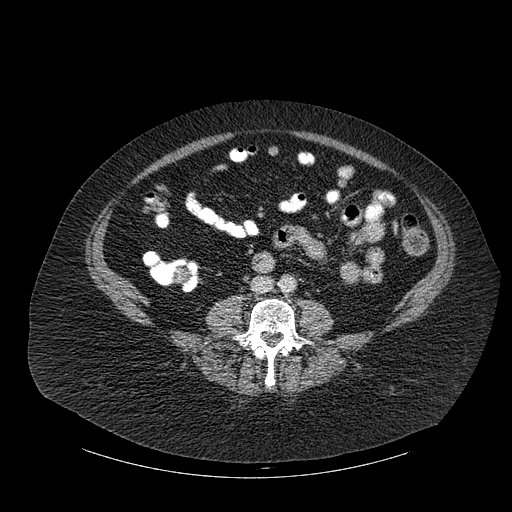
Computed tomography. 512x512 px.

<segmentation>
  <bone>(236, 299, 308, 386)</bone>
</segmentation>